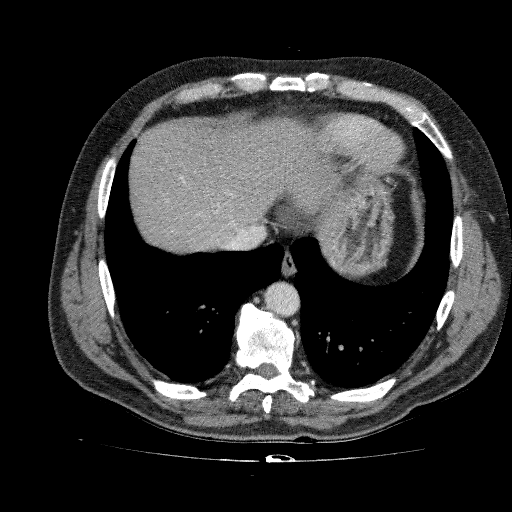
CT slice.

The liver is at [128, 118, 346, 255].